FLAIR MRI.
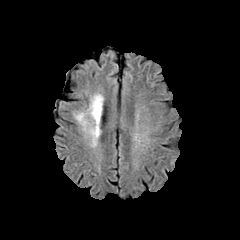
T1-weighted MR.
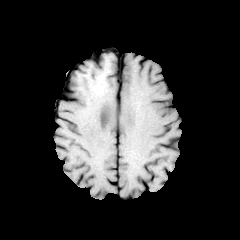
Post-contrast T1-weighted MR image.
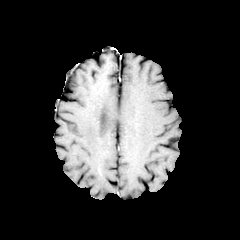
T2-weighted MRI.
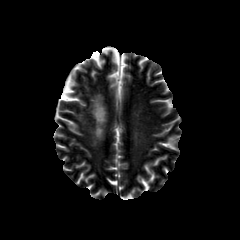
Head
edema: (x1=74, y1=93, x2=103, y2=140)